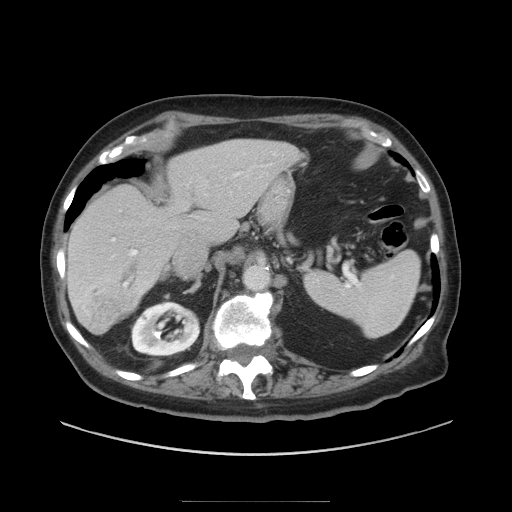

CT | 512x512 | Abdomen
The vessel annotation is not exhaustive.
Annotated regions:
• liver tumor: box(82, 281, 133, 330)
• hepatic vessel: box(235, 173, 238, 176); box(111, 238, 115, 241); box(203, 181, 206, 188); box(112, 255, 114, 256); box(128, 249, 137, 256)